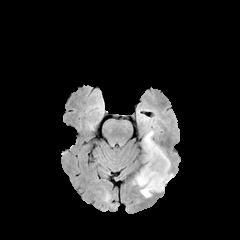
FLAIR magnetic resonance.
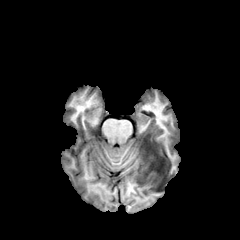
T1-weighted magnetic resonance of the same slice.
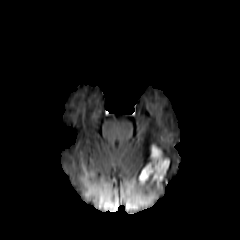
Post-contrast T1-weighted MR image.
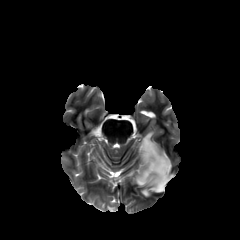
Same slice, T2-weighted MR.
edema: <bbox>141, 130, 167, 166</bbox>, <bbox>133, 161, 173, 197</bbox> | enhancing tumor: <bbox>139, 145, 169, 186</bbox> | non-enhancing tumor core: <bbox>148, 145, 152, 162</bbox>